240x240 px
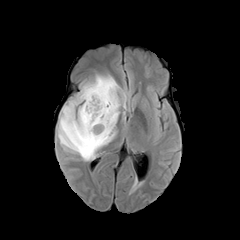
FLAIR MR image.
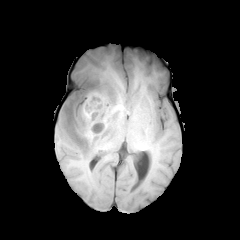
T1-weighted MR image of the same slice.
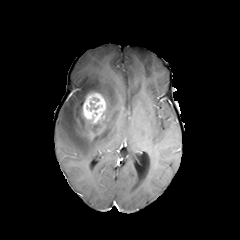
Post-contrast T1-weighted MR.
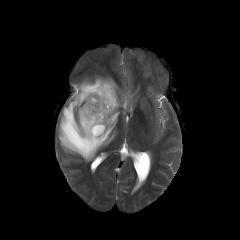
Same slice, T2-weighted magnetic resonance.
The non-enhancing tumor core is located at l=92, t=123, r=103, b=133. The edema is at l=55, t=74, r=130, b=161. The enhancing tumor lies within l=83, t=93, r=105, b=123.